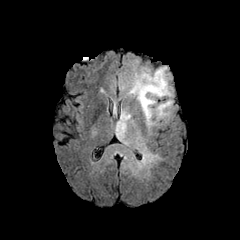
FLAIR magnetic resonance.
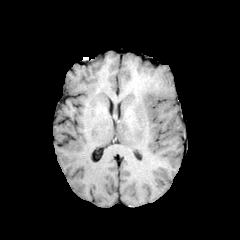
T1-weighted MRI of the same slice.
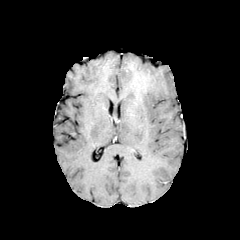
Post-contrast T1-weighted MR.
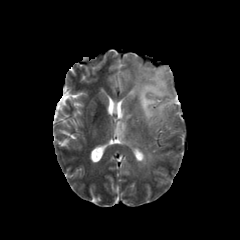
T2-weighted magnetic resonance of the same slice.
Brain.
Non-enhancing tumor core: [x1=131, y1=73, x2=158, y2=100].
Edema: [x1=138, y1=68, x2=159, y2=80], [x1=129, y1=67, x2=174, y2=127], [x1=116, y1=110, x2=131, y2=137].